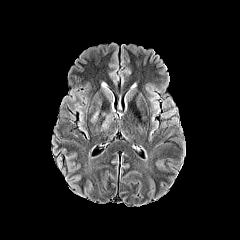
FLAIR MR image.
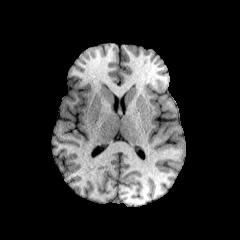
T1-weighted MRI.
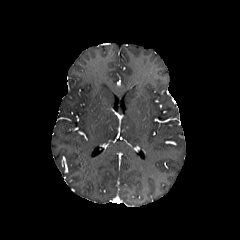
Post-contrast T1-weighted magnetic resonance of the same slice.
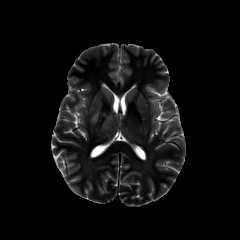
T2-weighted MR image.
edema:
  - [x1=102, y1=115, x2=113, y2=130]
  - [x1=90, y1=111, x2=99, y2=123]